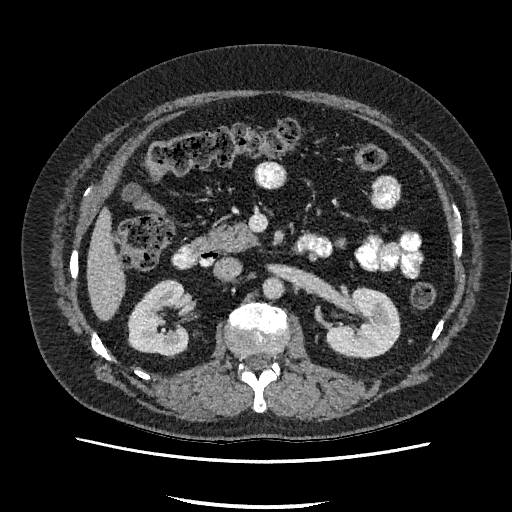

CT scan slice
Kidney: bounding box [x1=327, y1=289, x2=399, y2=356], [x1=129, y1=281, x2=187, y2=354].
Liver: bounding box [x1=87, y1=210, x2=125, y2=320].